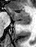 MR image; Image size 36x47; Medial temporal lobe

<segmentation>
  <anterior_hippocampus>(8,7,30,19)</anterior_hippocampus>
  <posterior_hippocampus>(16,20,30,24)</posterior_hippocampus>
</segmentation>